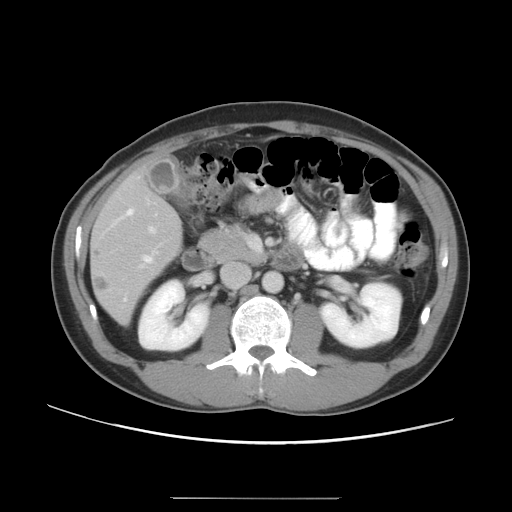 Abdomen, CT image
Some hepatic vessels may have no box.
Findings:
* liver tumor: (x1=92, y1=250, x2=100, y2=257), (x1=94, y1=275, x2=106, y2=290)
* hepatic vessel: (x1=149, y1=227, x2=155, y2=232), (x1=141, y1=245, x2=159, y2=267), (x1=107, y1=208, x2=134, y2=230), (x1=147, y1=199, x2=154, y2=204), (x1=155, y1=213, x2=157, y2=215), (x1=125, y1=297, x2=127, y2=300), (x1=101, y1=231, x2=106, y2=237)